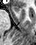
Hippocampus, Magnetic resonance
{
  "anterior_hippocampus": [
    "(x1=14, y1=6, x2=19, y2=11)"
  ]
}